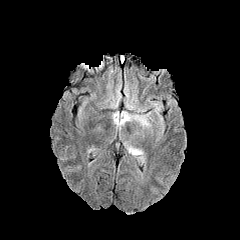
FLAIR MRI.
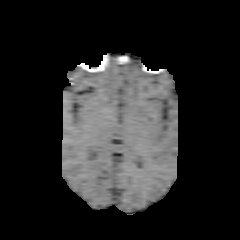
Same slice, T1-weighted MR image.
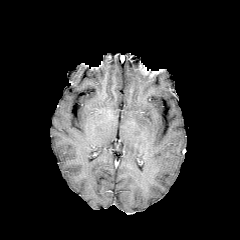
Post-contrast T1-weighted MR of the same slice.
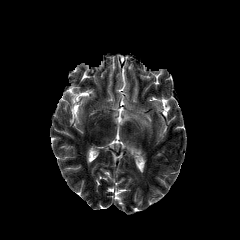
T2-weighted MRI.
Brain.
edema: <bbox>123, 141, 146, 163</bbox>, <bbox>104, 81, 121, 108</bbox>, <bbox>111, 73, 163, 133</bbox>